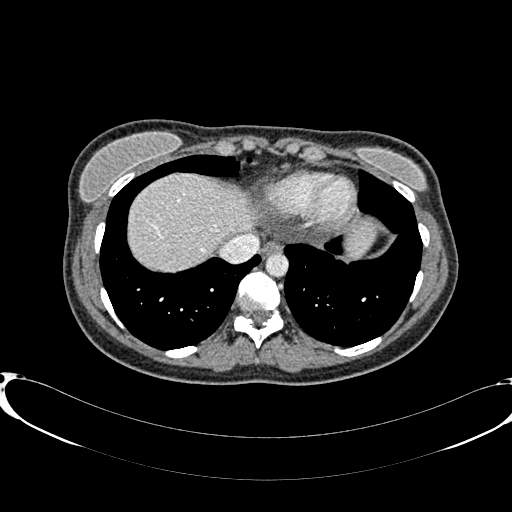 Computed tomography
2 liver regions are located at [128,173,252,270], [348,223,374,257].